FLAIR MR.
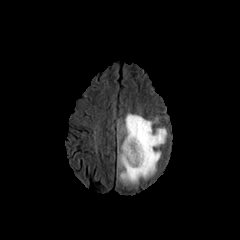
T1-weighted MR image.
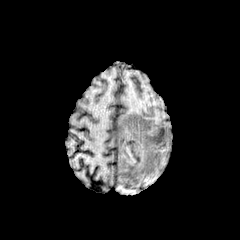
Post-contrast T1-weighted MRI.
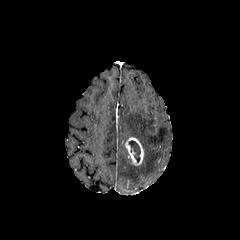
T2-weighted MR image.
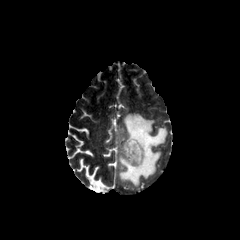
Brain
The non-enhancing tumor core is located at box(129, 140, 141, 162). The enhancing tumor is at box(124, 137, 144, 165). The edema is located at box(117, 113, 167, 186).